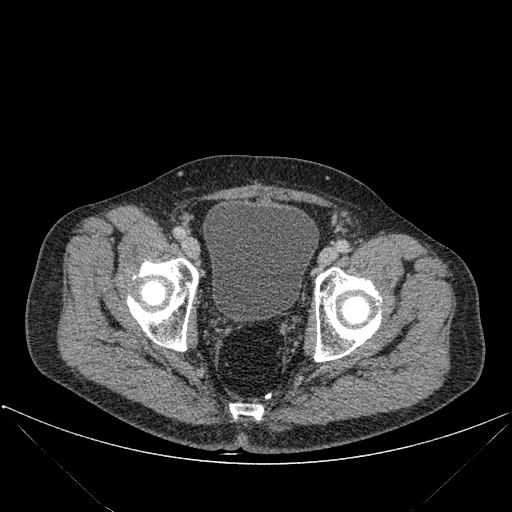

CT slice, 512x512 px
bone:
  - 230 403 263 421
  - 314 267 381 361
  - 127 258 198 350
urinary_bladder:
  - 203 198 318 321